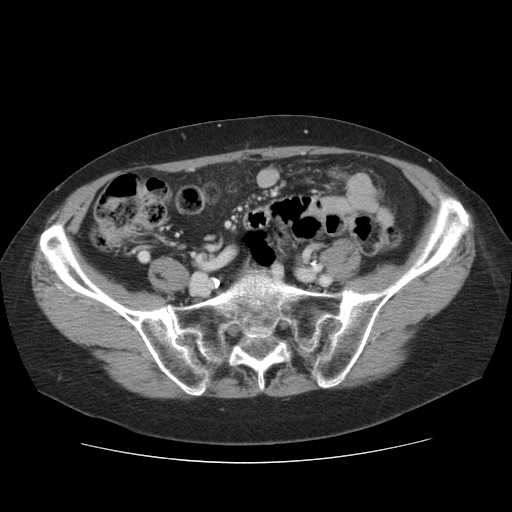

Computed tomography.

{"bone": ["[38,187,469,395]"]}